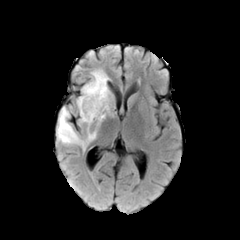
FLAIR MRI.
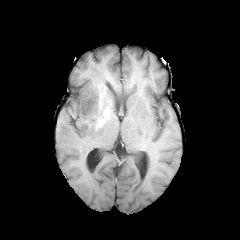
T1-weighted MR.
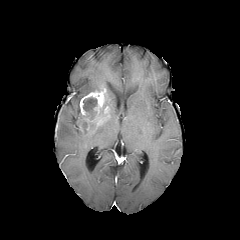
Post-contrast T1-weighted MRI of the same slice.
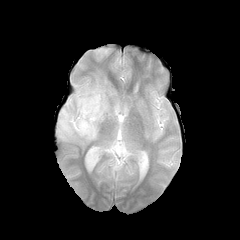
T2-weighted magnetic resonance.
Head | 240x240 px
{
  "non-enhancing_tumor_core": [
    "[x1=78, y1=97, x2=103, y2=125]"
  ],
  "edema": [
    "[x1=56, y1=69, x2=114, y2=150]"
  ],
  "enhancing_tumor": [
    "[x1=79, y1=86, x2=106, y2=120]"
  ]
}